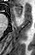
Hippocampus, 35x55, MR image

Annotated regions:
- anterior hippocampus: bbox(13, 6, 22, 16)